Field of view 700x700 mm | CT image | Brain
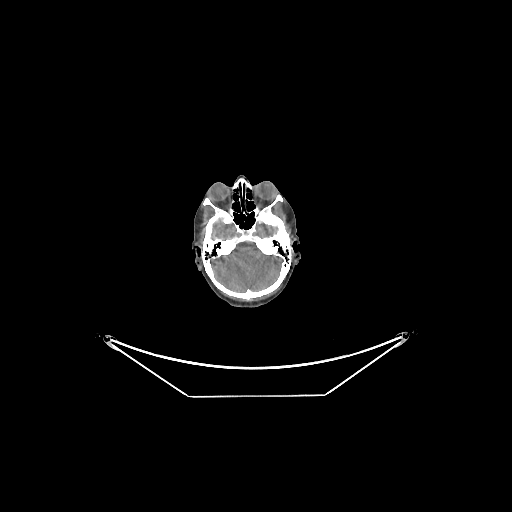

<segmentation>
  <brain>(x1=253, y1=222, x2=273, y2=238), (x1=211, y1=242, x2=283, y2=292), (x1=213, y1=221, x2=240, y2=238)</brain>
</segmentation>